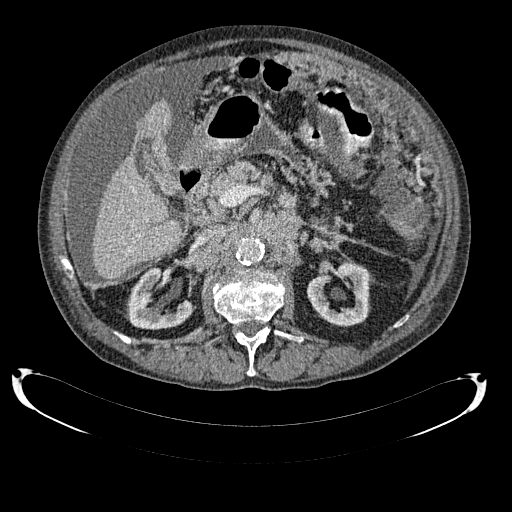 CT image, 512x512 px, Abdomen

2 liver regions are located at (x1=138, y1=100, x2=172, y2=147), (x1=93, y1=152, x2=182, y2=278). 2 kidney regions are bounded by (x1=307, y1=261, x2=368, y2=325), (x1=128, y1=268, x2=192, y2=329).